Slice 47 of 155
FLAIR magnetic resonance.
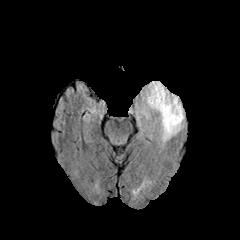
T1-weighted MR image.
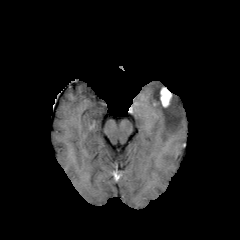
Post-contrast T1-weighted MR.
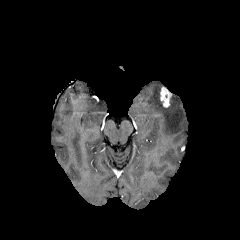
T2-weighted MR.
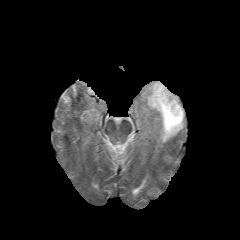
Enhancing tumor = box(159, 86, 172, 107).
Edema = box(130, 81, 184, 144).